MR image 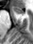 The anterior hippocampus is bounded by 12,6,24,13.